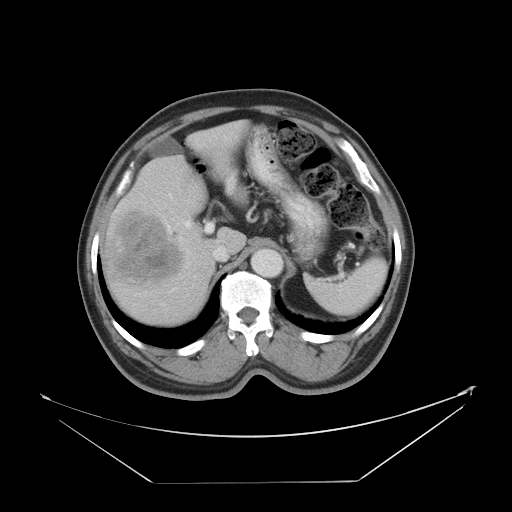
Liver; Image size 512x512; Computed tomography

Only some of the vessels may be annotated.
- hepatic vessel: [x1=183, y1=220, x2=190, y2=227], [x1=167, y1=225, x2=171, y2=232], [x1=161, y1=303, x2=164, y2=305], [x1=186, y1=262, x2=189, y2=266], [x1=176, y1=223, x2=178, y2=225], [x1=206, y1=225, x2=211, y2=230], [x1=168, y1=193, x2=171, y2=198], [x1=171, y1=288, x2=176, y2=291]
- liver tumor: [x1=117, y1=214, x2=183, y2=280]